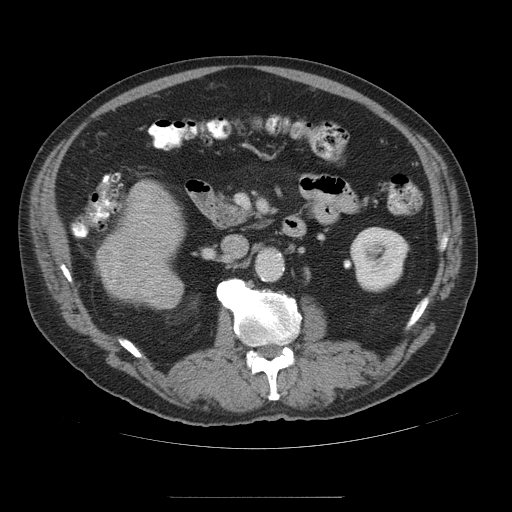
Liver | 512x512 px | CT slice
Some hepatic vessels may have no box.
<segmentation>
  <liver_tumor>rect(98, 245, 119, 276)</liver_tumor>
</segmentation>